240x240. Field of view 240x240 mm. Slice index 70.
FLAIR magnetic resonance.
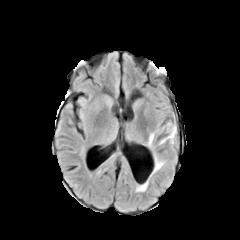
T1-weighted magnetic resonance.
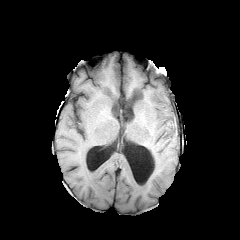
Post-contrast T1-weighted MRI.
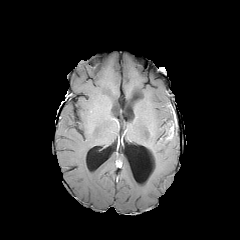
T2-weighted MR image.
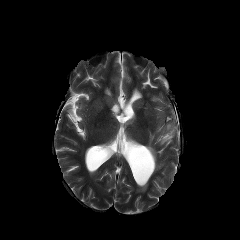
{"edema": ["rect(148, 126, 165, 174)", "rect(158, 120, 176, 145)", "rect(136, 175, 151, 192)"]}